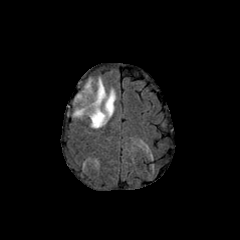
FLAIR magnetic resonance.
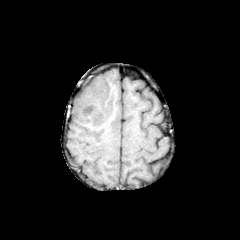
T1-weighted MR image.
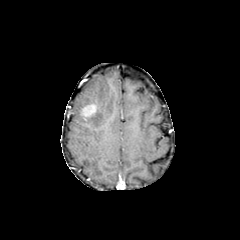
Post-contrast T1-weighted MR of the same slice.
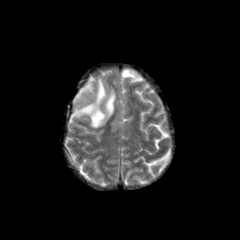
T2-weighted MR of the same slice.
Image size 240x240; Brain
enhancing tumor: {"x1": 80, "y1": 104, "x2": 96, "y2": 116} | edema: {"x1": 72, "y1": 78, "x2": 116, "y2": 128}